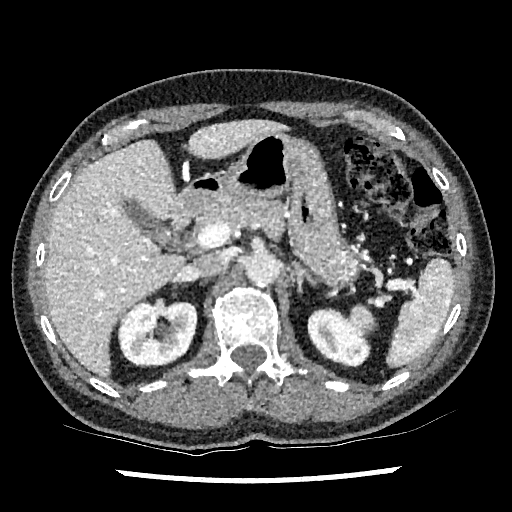
CT slice, Abdomen
2 liver regions appear at (x1=45, y1=140, x2=185, y2=376), (x1=189, y1=120, x2=284, y2=158). 2 kidney regions are bounded by (x1=120, y1=303, x2=196, y2=364), (x1=308, y1=311, x2=367, y2=364).